Magnetic resonance | Heart

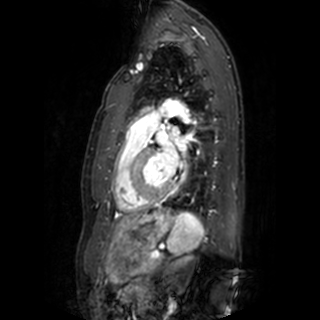

Left atrium: 156, 132, 177, 177; 169, 127, 185, 150.